Field of view 381 mm wide, 0.80 mm slice spacing, Liver, Slice index 502, Computed tomography

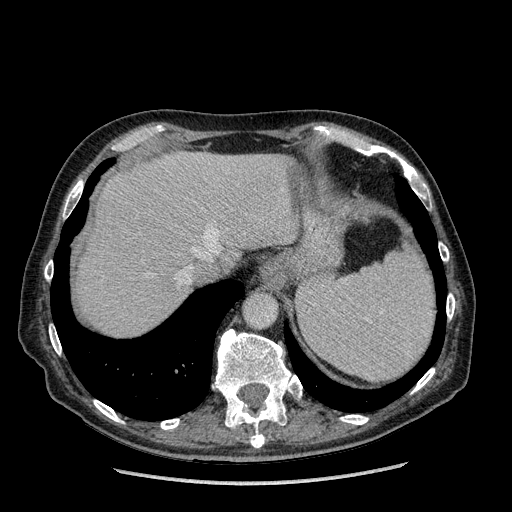

The liver is bounded by [77,153,294,337].